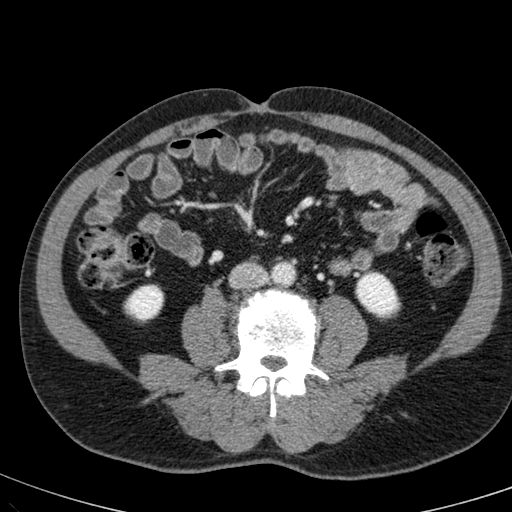 CT. Abdomen.
{
  "kidney": [
    "region(357, 274, 396, 314)",
    "region(128, 286, 161, 318)"
  ]
}